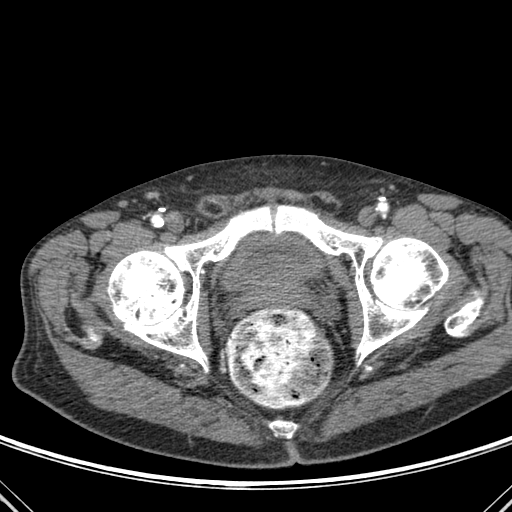
CT image
bone: box(88, 329, 98, 341); box(269, 420, 297, 437); box(107, 205, 448, 371); box(445, 291, 483, 336)